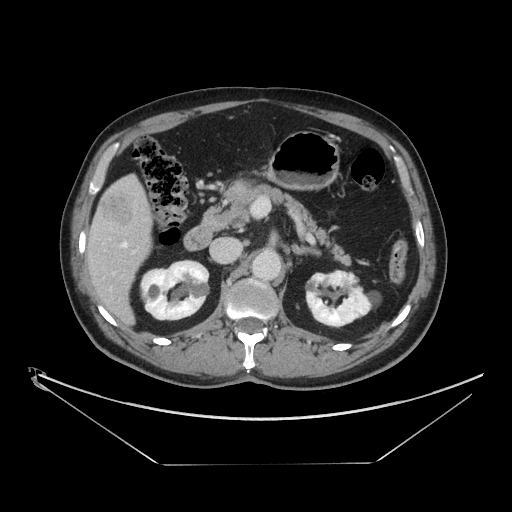
CT. Abdomen. 512x512 px.

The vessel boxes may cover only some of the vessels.
liver tumor: (left=98, top=188, right=134, bottom=226) | hepatic vessel: (left=122, top=242, right=126, bottom=247), (left=113, top=272, right=114, bottom=273)